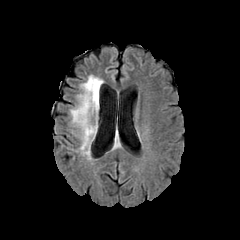
FLAIR MR image.
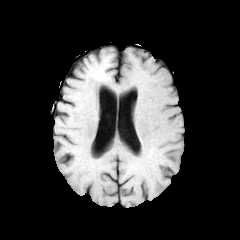
Same slice, T1-weighted MR image.
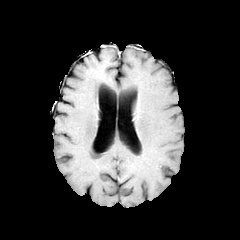
Post-contrast T1-weighted MR image.
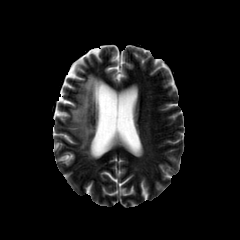
T2-weighted magnetic resonance.
240x240 px
<segmentation>
  <edema>box(70, 74, 103, 159)</edema>
</segmentation>